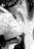

MR image | Medial temporal lobe
Posterior hippocampus: box(12, 38, 20, 43).